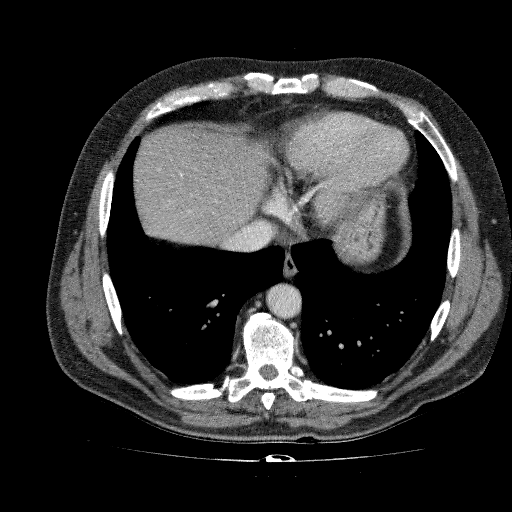
Abdomen. CT scan slice.
<segmentation>
  <liver>(133,125,273,245)</liver>
</segmentation>